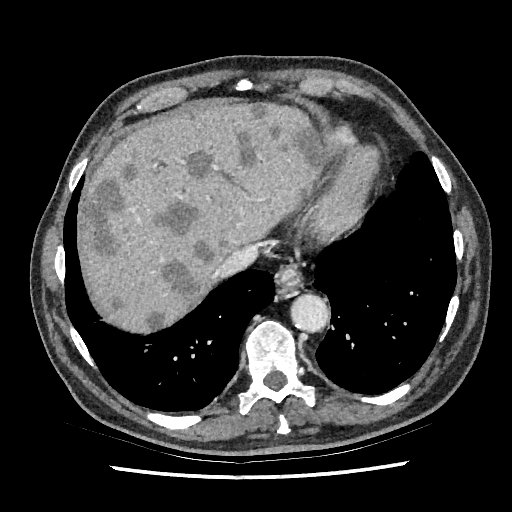 CT. The principal 15 liver lesion regions (of 17) are located at 122 162 137 180, 161 259 207 308, 269 126 280 139, 192 241 216 263, 110 295 125 309, 251 104 266 119, 237 129 256 168, 185 149 214 178, 152 199 200 233, 294 127 321 169, 277 142 289 153, 296 188 308 203, 220 169 234 185, 79 178 123 255, 144 312 166 329. The liver is at 80 104 319 331.